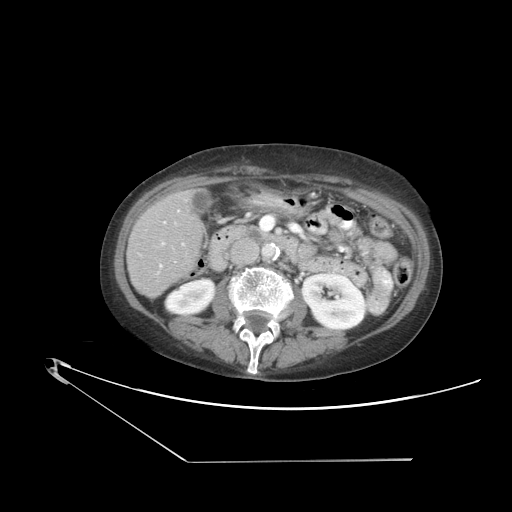 Abdomen | CT
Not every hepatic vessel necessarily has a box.
Segmented structures:
* hepatic vessel: (left=159, top=264, right=162, bottom=266), (left=163, top=221, right=165, bottom=223), (left=182, top=243, right=184, bottom=245), (left=162, top=242, right=164, bottom=244), (left=178, top=210, right=179, bottom=211)